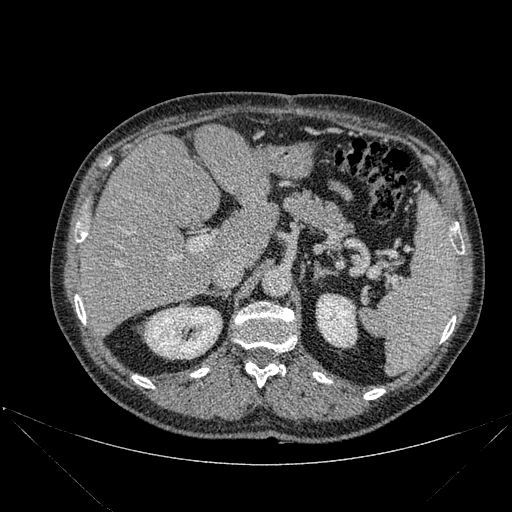

512x512 px; CT
<segmentation>
  <kidney>(316,294,356,347), (144,306,221,358)</kidney>
  <liver>(195,124,277,268), (77,135,222,337)</liver>
  <bone>(132,375,154,388), (75,294,85,324), (75,222,86,242), (313,372,332,383), (364,389,384,399), (440,316,455,342), (451,235,464,253), (234,302,296,352), (245,362,285,387), (190,368,208,377)</bone>
</segmentation>